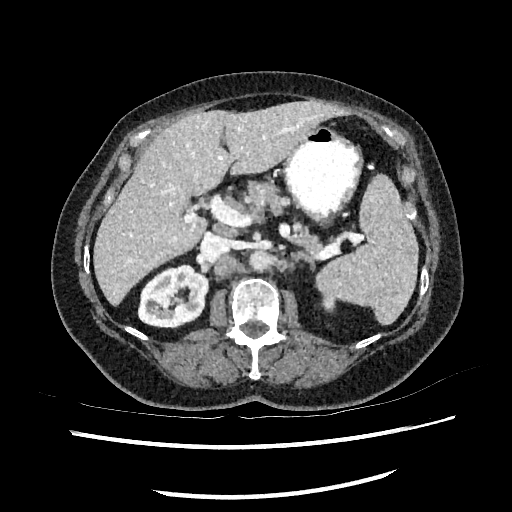

CT slice, 512x512
Liver: l=93, t=100, r=341, b=305.
Kidney: l=139, t=266, r=207, b=326.